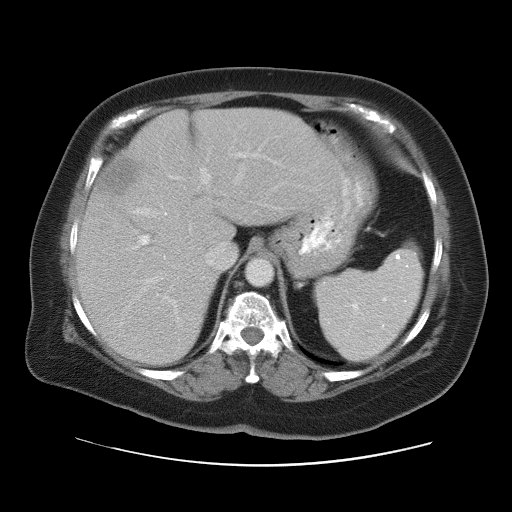
512x512 px | CT image

Annotated regions:
• spleen: 316, 248, 422, 361